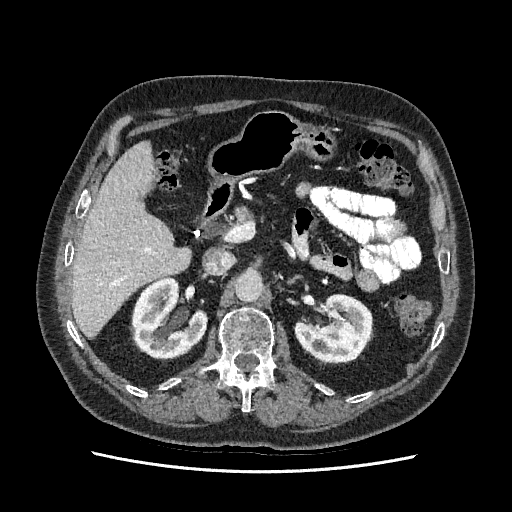 Computed tomography

<segmentation>
  <liver>region(72, 141, 189, 336)</liver>
  <kidney>region(133, 279, 206, 357); region(295, 295, 371, 361)</kidney>
</segmentation>